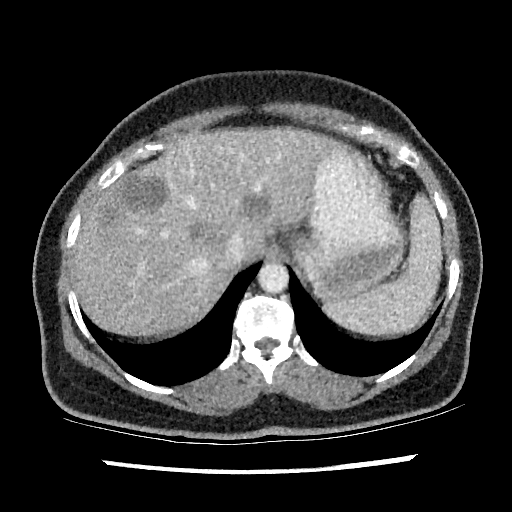

Abdomen | CT image

Annotated regions:
- focal liver lesion: (x1=190, y1=224, x2=216, y2=240), (x1=101, y1=208, x2=115, y2=223), (x1=242, y1=191, x2=268, y2=215), (x1=115, y1=173, x2=164, y2=208)
- liver: (x1=74, y1=130, x2=348, y2=334)